Field of view 240x240 mm, Brain
FLAIR MR image.
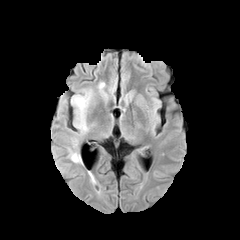
T1-weighted MR.
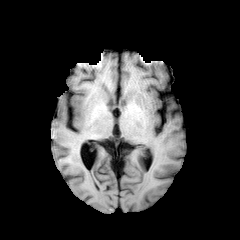
Post-contrast T1-weighted magnetic resonance.
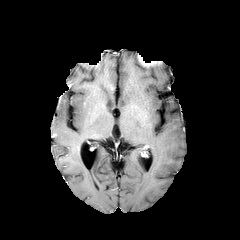
T2-weighted magnetic resonance.
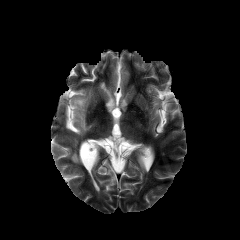
Edema — box(59, 88, 92, 135); box(66, 139, 82, 163); box(97, 82, 109, 97).